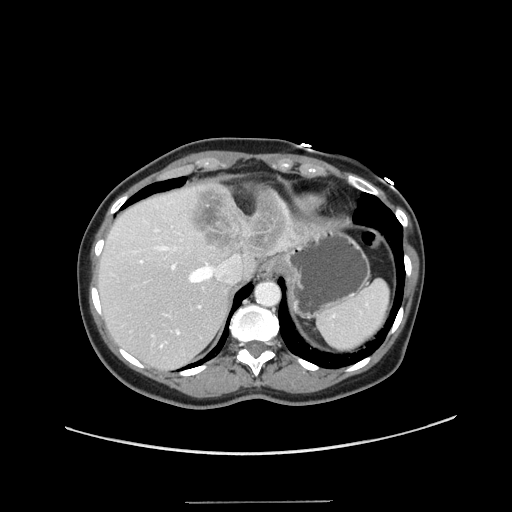

Image size 512x512 | CT | Liver
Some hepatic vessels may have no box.
Findings:
• liver tumor: bbox=[189, 187, 288, 257]
• hepatic vessel: bbox=[155, 229, 157, 230]; bbox=[172, 264, 175, 267]; bbox=[177, 330, 179, 333]; bbox=[190, 255, 240, 282]; bbox=[161, 247, 165, 248]